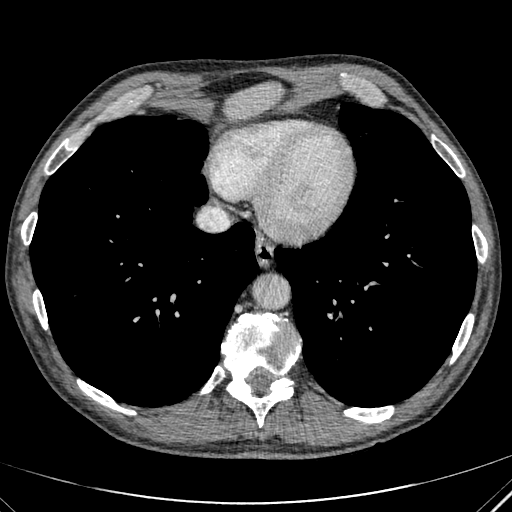 CT scan slice. Liver. {
  "liver": [
    "<box>224,82,282,118</box>"
  ]
}